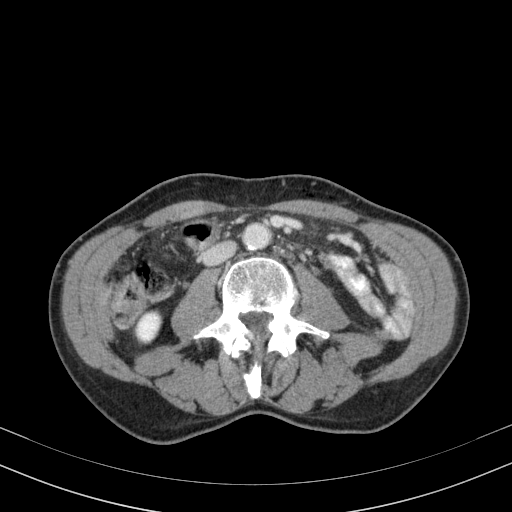
Computed tomography | Abdomen
Kidney = (x1=138, y1=314, x2=158, y2=339).